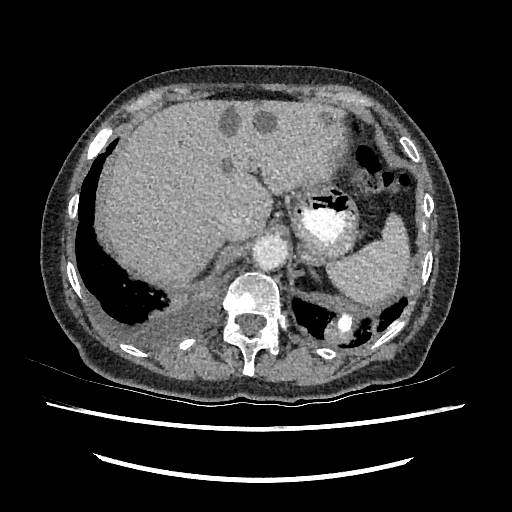 CT image
Hepatic lesion at 220:105:240:135, 322:112:333:125, 253:110:276:132, 222:162:233:173.
Liver at 105:100:345:284.